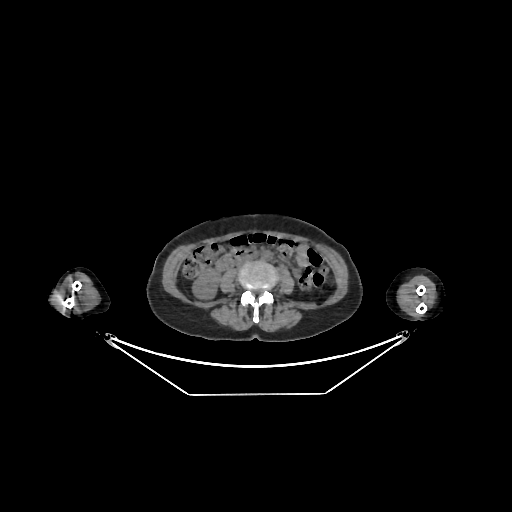
Abdomen, CT
<segmentation>
  <kidney>(left=192, top=267, right=222, bottom=299)</kidney>
</segmentation>